Head | Slice 77/155 | 240x240
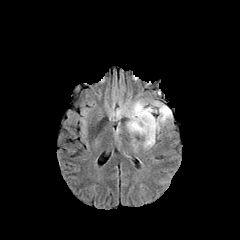
FLAIR MR.
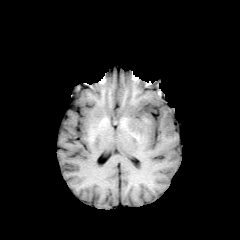
T1-weighted magnetic resonance of the same slice.
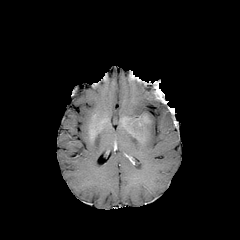
Post-contrast T1-weighted MR of the same slice.
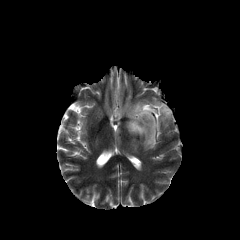
T2-weighted MRI.
edema:
  - (122, 97, 172, 149)